FLAIR magnetic resonance.
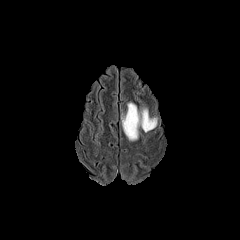
T1-weighted MRI.
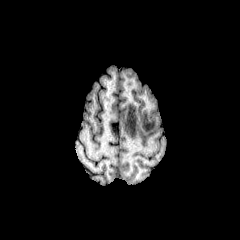
Post-contrast T1-weighted MR.
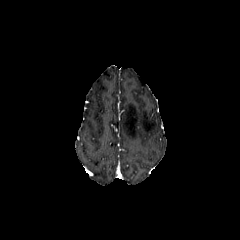
T2-weighted MRI.
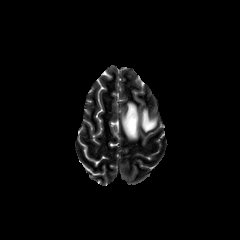
Image size 240x240 | Head
The edema lies within rect(122, 102, 156, 141).